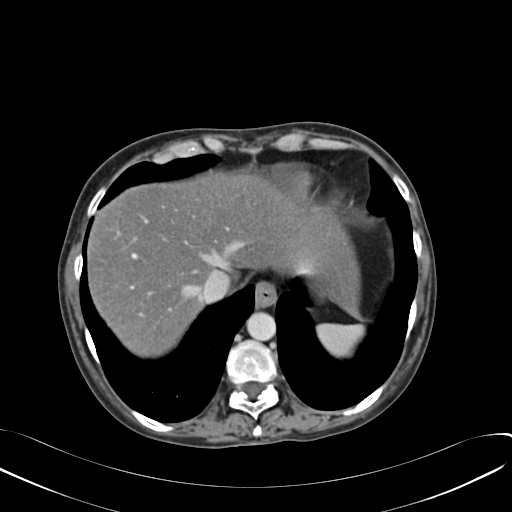
CT slice

The liver is located at [88,174,359,356].